Slice index 123, CT image, 512x512 px
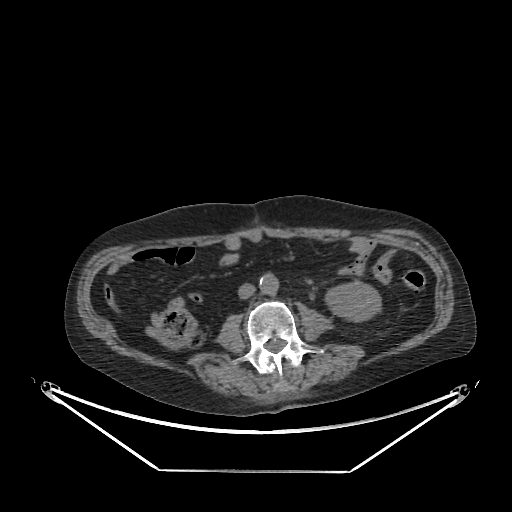
<segmentation>
  <kidney>325:279:381:322</kidney>
</segmentation>